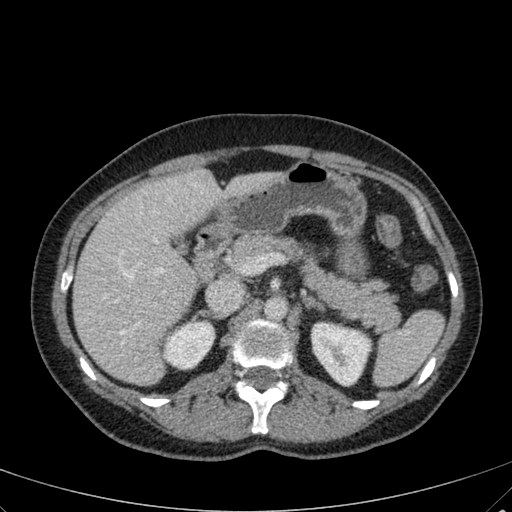
CT scan slice, Abdomen
Kidney = l=312, t=323, r=369, b=384; l=165, t=323, r=213, b=368.
Liver = l=73, t=167, r=287, b=384; l=207, t=278, r=240, b=309.